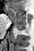

Hippocampus. MR. anterior_hippocampus:
  - l=7, t=7, r=27, b=24
posterior_hippocampus:
  - l=15, t=25, r=26, b=32